CT scan slice | Chest 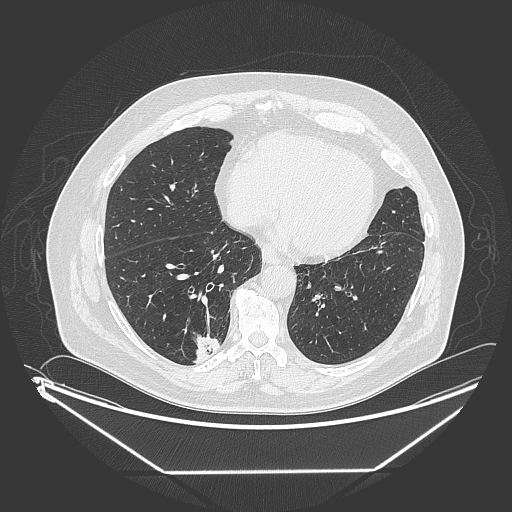 Lung tumor — <box>193,334,219,363</box>.